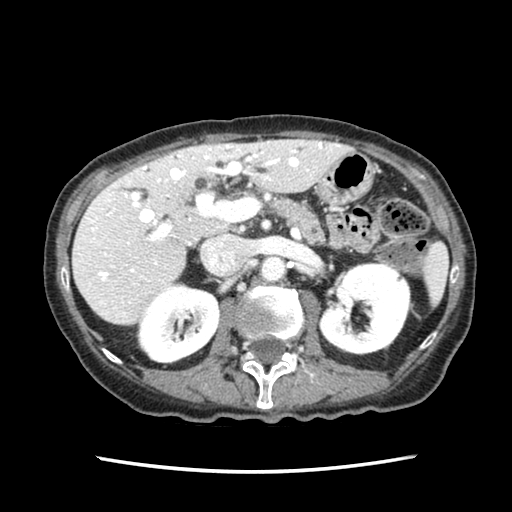
Abdomen. Computed tomography.
The pancreas is at 273, 200, 323, 244.